Field of view 403x403 mm | Slice 496 of 751 | 512x512 | CT
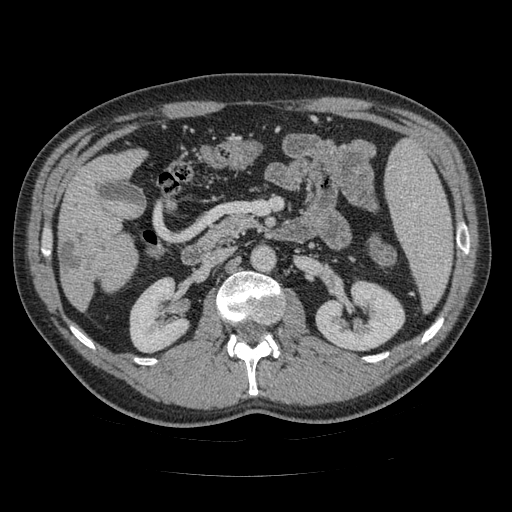
Pancreas: left=200, top=214, right=254, bottom=246.